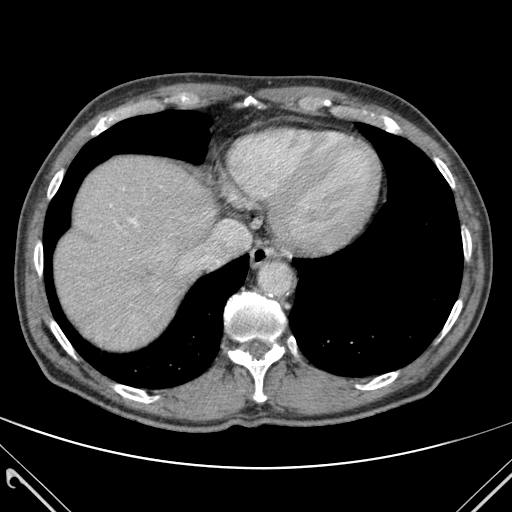

CT slice; 512x512 px; Abdomen

lung: 43 110 248 388, 289 123 463 376 | bone: 51 320 74 357, 114 385 156 402, 92 116 113 134, 435 158 454 187, 288 336 295 352, 379 117 398 132, 243 96 260 107, 357 372 397 389, 228 344 283 401, 48 170 62 197, 225 292 284 341, 462 230 471 257, 34 242 42 274, 442 301 461 336 | liver: 54 156 215 350